Field of view 376 mm wide, 2.50 mm slice spacing. Slice index 19. CT slice. 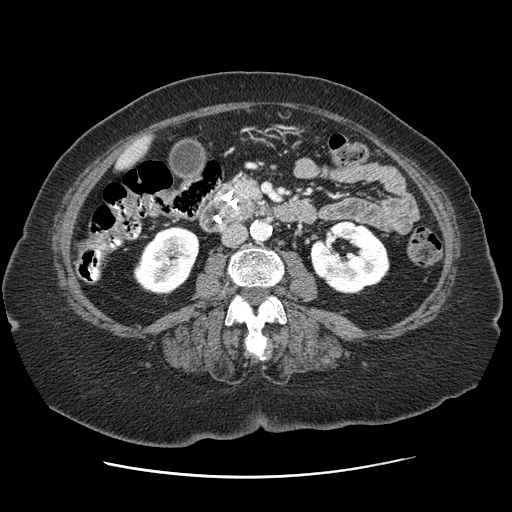 pancreas:
  - [x1=227, y1=173, x2=263, y2=209]